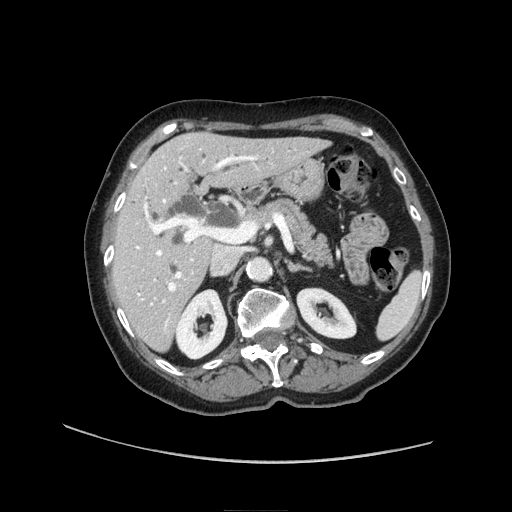
Computed tomography, Abdomen
pancreas: x1=260 y1=198 x2=332 y2=266